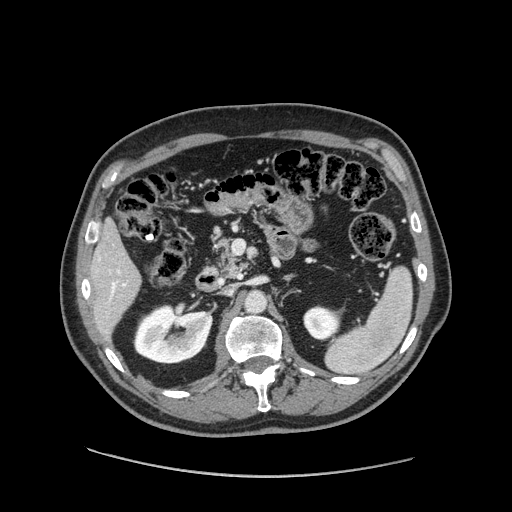

Abdomen, Computed tomography, Image size 512x512
Findings:
- pancreas: [x1=206, y1=239, x2=243, y2=276]